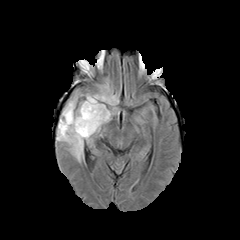
FLAIR magnetic resonance.
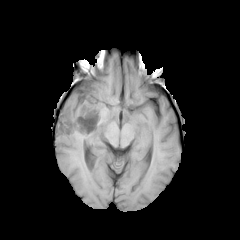
T1-weighted MR.
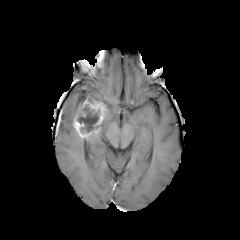
Post-contrast T1-weighted MR of the same slice.
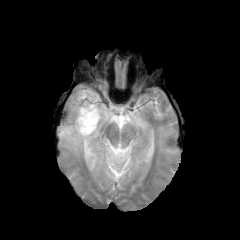
T2-weighted MR.
Head
The edema is bounded by [57,80,119,162]. The non-enhancing tumor core is located at [77,104,98,135]. 2 enhancing tumor regions are bounded by [80,100,106,127], [73,117,90,139].